FLAIR MR image.
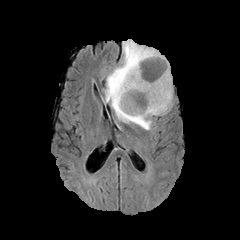
T1-weighted MR.
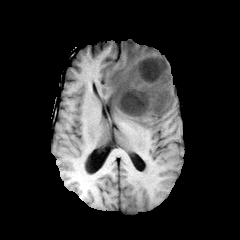
Post-contrast T1-weighted MR.
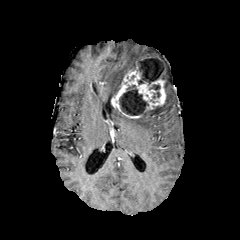
T2-weighted MR image.
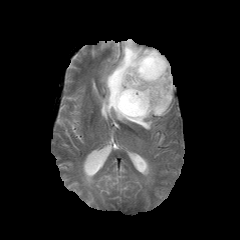
Head
The enhancing tumor is at box=[111, 54, 167, 118]. 2 non-enhancing tumor core regions are located at box=[141, 59, 162, 83]; box=[119, 85, 148, 115]. The edema is located at box=[103, 39, 173, 130].